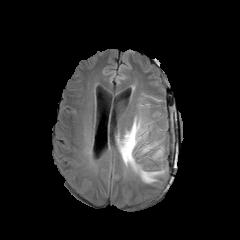
FLAIR MRI.
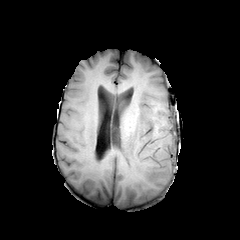
Same slice, T1-weighted MRI.
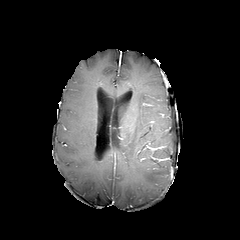
Same slice, post-contrast T1-weighted MRI.
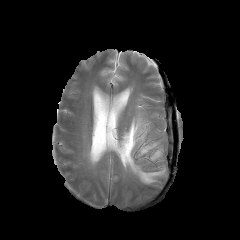
Same slice, T2-weighted MR.
Image size 240x240.
Edema = l=114, t=95, r=167, b=184.